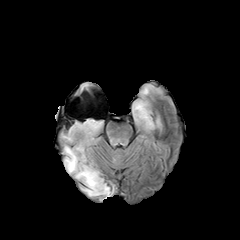
FLAIR MR.
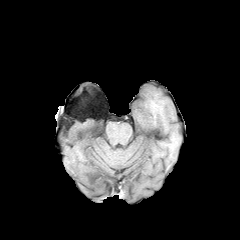
T1-weighted MRI.
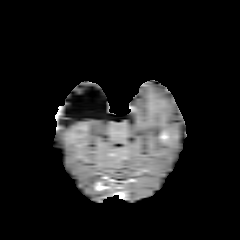
Post-contrast T1-weighted MR image.
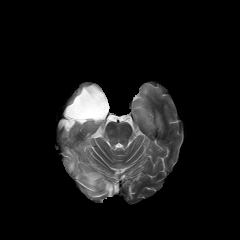
T2-weighted magnetic resonance of the same slice.
Head | 240x240
<segmentation>
  <edema>(134,100,151,123), (64,119,115,197), (63,119,80,141)</edema>
  <enhancing_tumor>(95,182,107,189)</enhancing_tumor>
</segmentation>